CT | Image width 344 mm

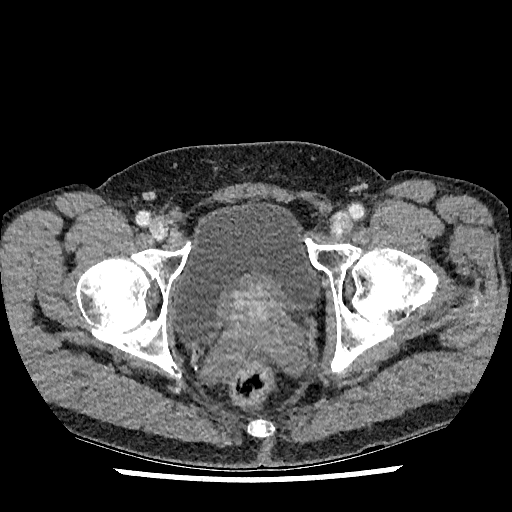

Urinary bladder = 174:202:320:344.